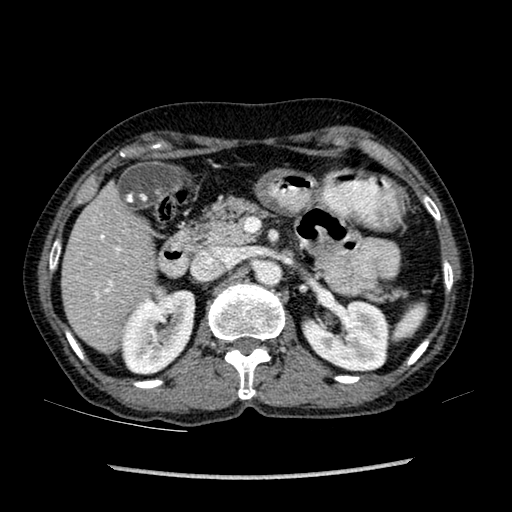
512x512 px; Computed tomography
The liver appears at <box>62,198,152,343</box>. 2 kidney regions are located at <box>122,290,194,373</box>, <box>306,302,386,369</box>.